FLAIR MR image.
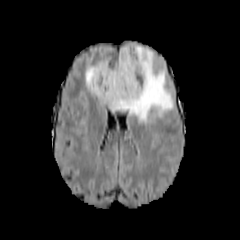
T1-weighted magnetic resonance.
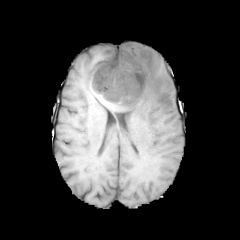
Post-contrast T1-weighted MR image.
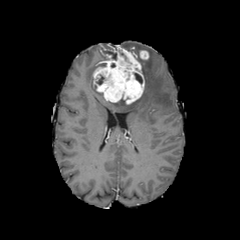
T2-weighted MRI.
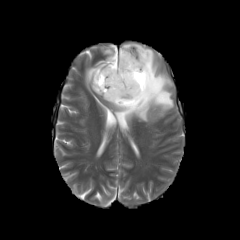
Image size 240x240.
* edema: (104,44,173,122), (86,65,103,97)
* enhancing tumor: (93,46,144,104), (139,50,148,59)
* non-enhancing tumor core: (106,49,116,60), (134,73,142,84)